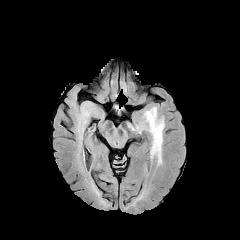
FLAIR magnetic resonance.
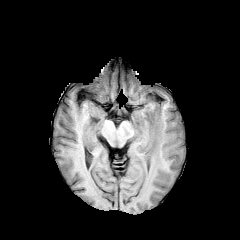
T1-weighted MR image.
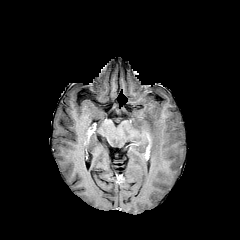
Post-contrast T1-weighted MR of the same slice.
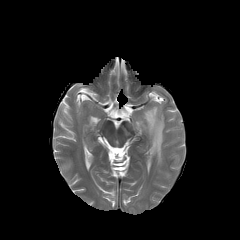
T2-weighted MR image.
Brain
edema:
  - box=[132, 106, 165, 165]